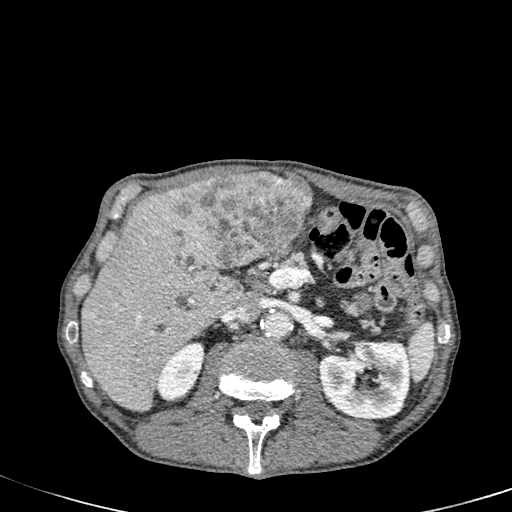

CT scan slice.
The liver is at [81, 183, 242, 411]. 2 focal liver lesion regions are located at [188, 272, 196, 280], [179, 173, 311, 273]. 2 kidney regions are located at [320, 342, 410, 418], [157, 343, 203, 399].